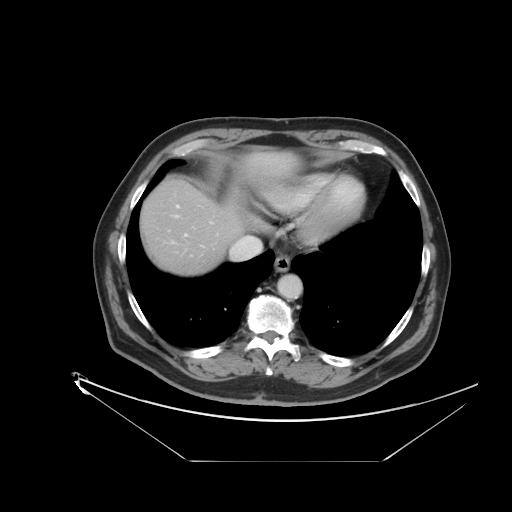
512x512. CT scan slice.

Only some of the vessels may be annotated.
hepatic_vessel:
  - [x1=173, y1=215, x2=178, y2=217]
  - [x1=177, y1=205, x2=178, y2=207]
  - [x1=184, y1=234, x2=186, y2=236]